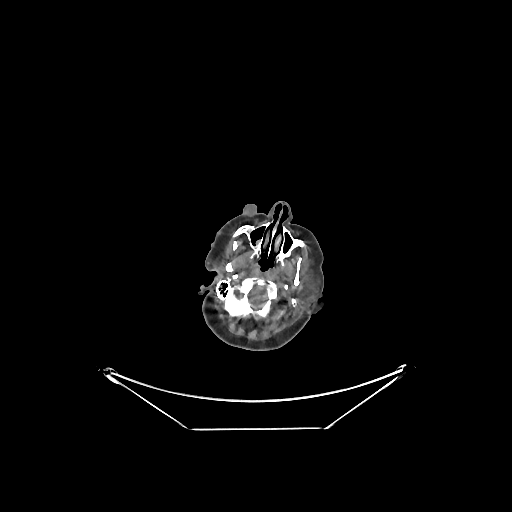

CT scan slice. 512x512 px.
Brain: bounding box 247 284 268 309.